Medial temporal lobe | MRI slice

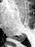

The posterior hippocampus appears at 15,36,24,41.